Slice 57 of 155. Image width 240 mm.
FLAIR MRI.
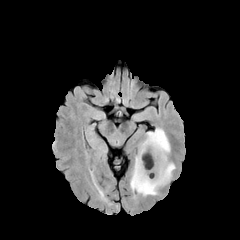
T1-weighted magnetic resonance.
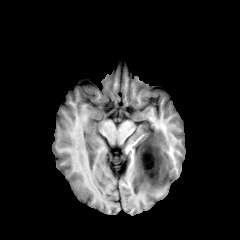
Post-contrast T1-weighted MR.
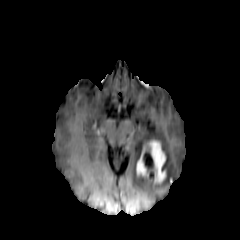
T2-weighted MR.
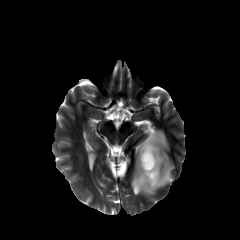
enhancing_tumor:
  - 149:140:165:183
  - 136:157:148:176
edema:
  - 130:128:175:195
non-enhancing_tumor_core:
  - 141:143:150:153